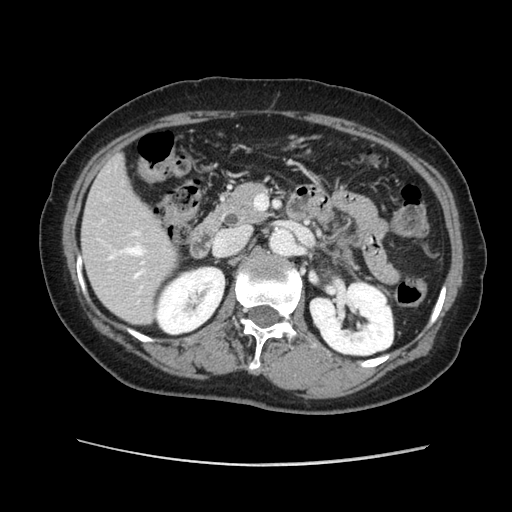 CT image
Pancreas — bbox(211, 181, 272, 228); bbox(317, 213, 321, 244).